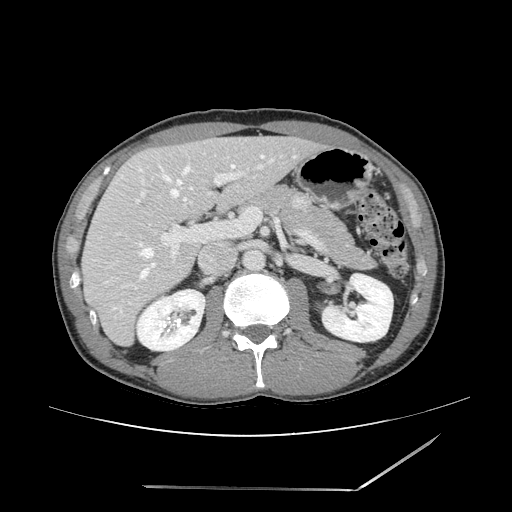 CT scan slice; Abdomen
pancreatic_tumor:
  - (292,192,311,209)
pancreas:
  - (251,185,375,269)